Image size 240x240, Slice index 48
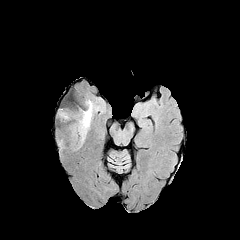
FLAIR MR image.
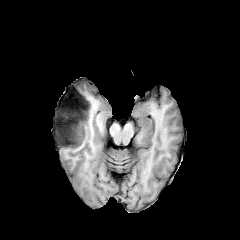
T1-weighted MRI.
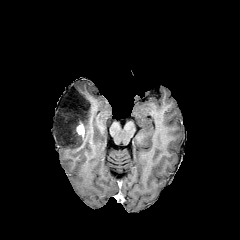
Post-contrast T1-weighted magnetic resonance.
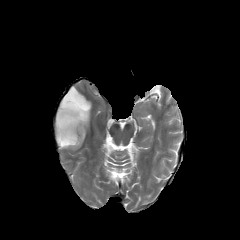
T2-weighted MRI.
<segmentation>
  <non-enhancing_tumor_core>{"x1": 57, "y1": 96, "x2": 90, "y2": 148}</non-enhancing_tumor_core>
  <edema>{"x1": 88, "y1": 100, "x2": 99, "y2": 129}</edema>
  <enhancing_tumor>{"x1": 76, "y1": 122, "x2": 85, "y2": 137}</enhancing_tumor>
</segmentation>